FLAIR MR.
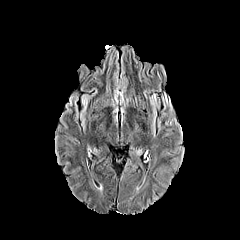
T1-weighted magnetic resonance.
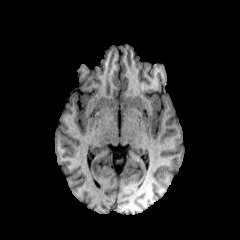
Post-contrast T1-weighted MRI.
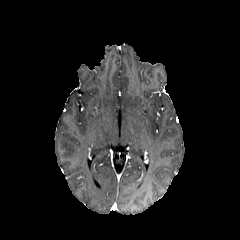
T2-weighted MR.
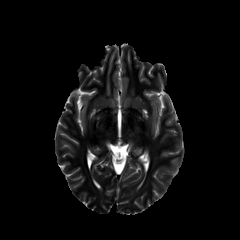
Image size 240x240 | Head
<segmentation>
  <edema>(165,118,176,126), (161,94,173,119), (150,94,160,138)</edema>
</segmentation>